CT slice | Slice 40 of 68

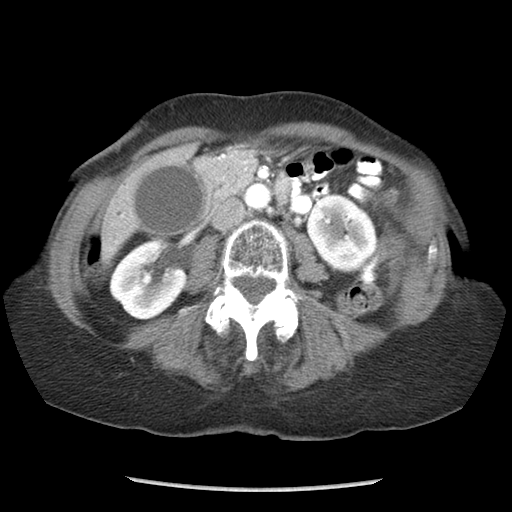
<segmentation>
  <pancreas>x1=211 y1=149 x2=254 y2=196</pancreas>
</segmentation>